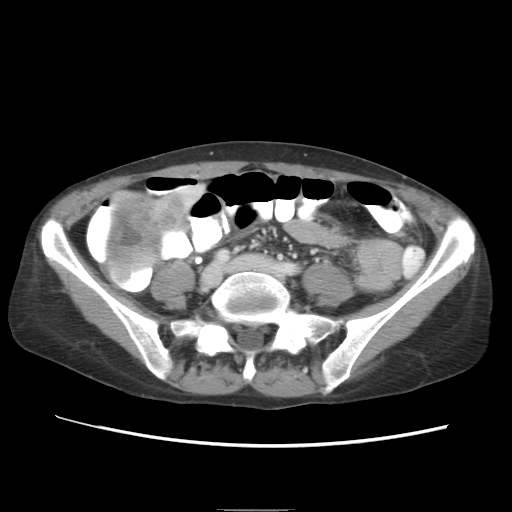
Abdomen, Computed tomography, Image size 512x512
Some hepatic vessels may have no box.
liver_tumor:
  - region(108, 191, 184, 278)